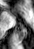
Hippocampus | MRI slice
Posterior hippocampus: bounding box <bbox>19, 28, 28, 40</bbox>.